FLAIR MR.
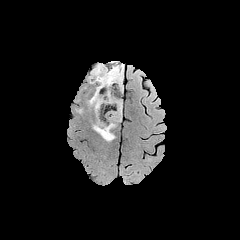
T1-weighted MR image.
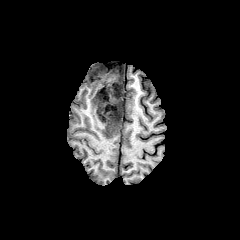
Post-contrast T1-weighted MR image.
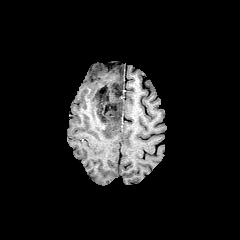
T2-weighted MR image.
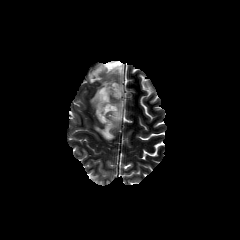
Edema: bounding box box(100, 110, 121, 141); box(88, 64, 122, 109).
Non-enhancing tumor core: bounding box box(108, 64, 121, 77); box(95, 90, 109, 132); box(94, 71, 119, 93); box(110, 108, 120, 121).